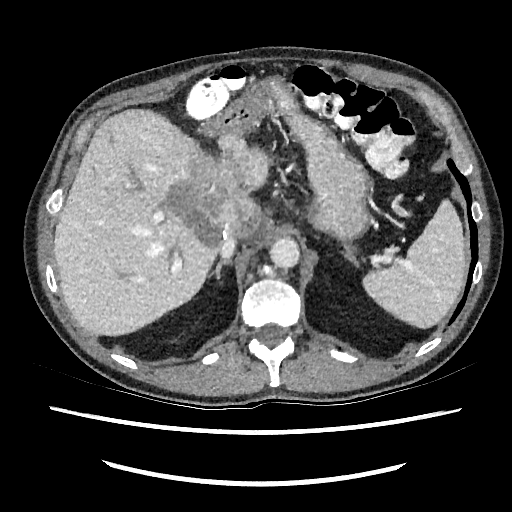
CT scan slice
focal liver lesion: (160,151,260,246) | liver: (247,200,263,239), (54,109,268,334), (223,224,244,239)